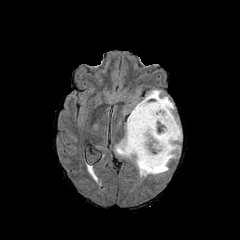
FLAIR MRI.
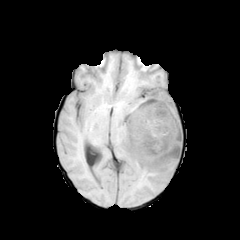
T1-weighted MR image.
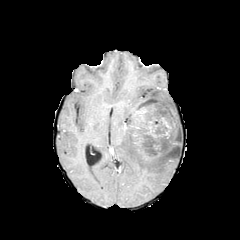
Same slice, post-contrast T1-weighted MR.
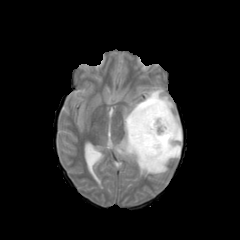
T2-weighted MR.
Brain
<segmentation>
  <edema>(125,88,181,152), (115,122,179,176)</edema>
  <non-enhancing_tumor_core>(126,96,179,160)</non-enhancing_tumor_core>
  <enhancing_tumor>(143,124,153,133), (162,117,172,135), (133,108,145,128)</enhancing_tumor>
</segmentation>